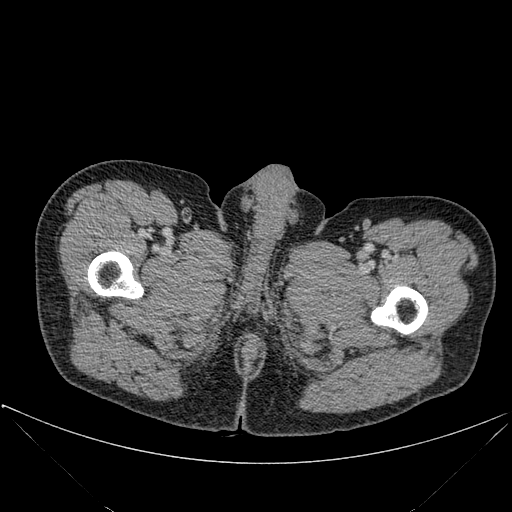
512x512 px | CT image
2 bone regions are located at (371, 286, 427, 334), (88, 251, 143, 298).